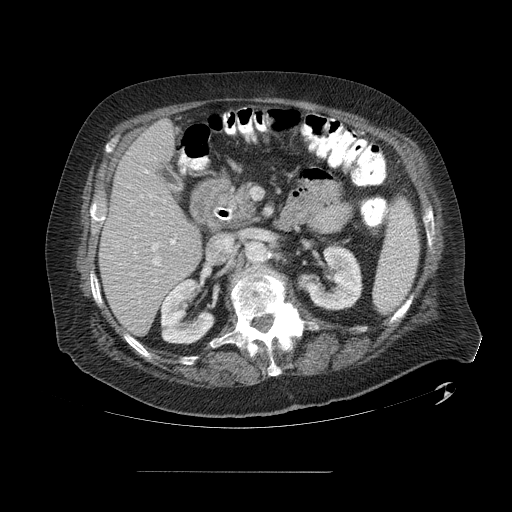
Abdomen | Image size 512x512 | CT image

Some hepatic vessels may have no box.
Hepatic vessel: bounding box (x1=137, y1=211, x2=139, y2=212), (x1=135, y1=236, x2=136, y2=238), (x1=152, y1=257, x2=160, y2=265), (x1=144, y1=170, x2=147, y2=172), (x1=163, y1=199, x2=165, y2=202), (x1=170, y1=239, x2=174, y2=243), (x1=152, y1=243, x2=157, y2=251), (x1=155, y1=280, x2=156, y2=281), (x1=151, y1=213, x2=152, y2=214), (x1=134, y1=245, x2=135, y2=247).